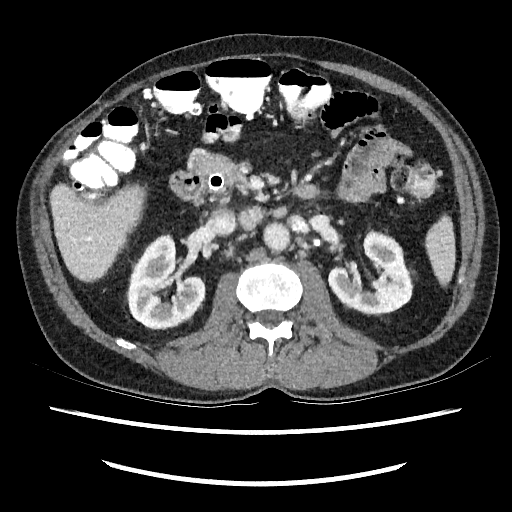 Abdomen, CT image
Segmented structures:
• kidney: x1=129 y1=236 x2=204 y2=327, x1=329 y1=233 x2=411 y2=312
• liver: x1=50 y1=185 x2=144 y2=279